512x512 px | Thorax | Field of view 434x434 mm | CT | Slice index 593

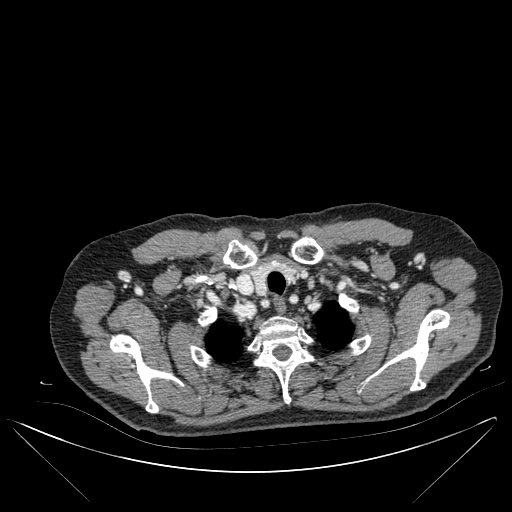 bone:
  - l=190, t=346, r=210, b=366
  - l=373, t=309, r=449, b=390
  - l=248, t=316, r=313, b=403
  - l=339, t=293, r=357, b=312
  - l=110, t=335, r=182, b=412
  - l=292, t=237, r=323, b=263
  - l=223, t=240, r=256, b=268
  - l=199, t=293, r=217, b=325
  - l=350, t=335, r=370, b=354
lung:
  - l=205, t=321, r=242, b=362
  - l=269, t=283, r=280, b=292
  - l=313, t=302, r=353, b=349